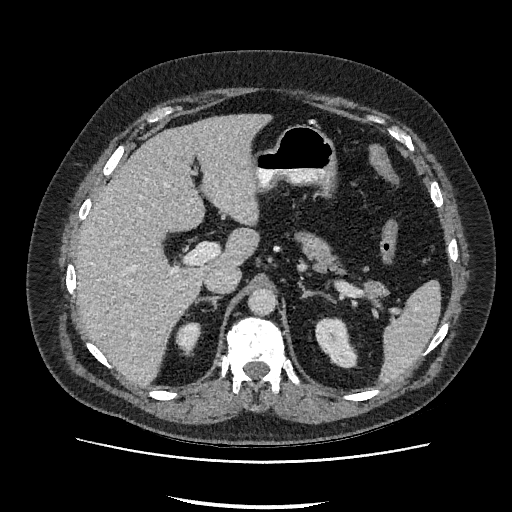

Liver, CT image
Liver — <bbox>76, 115, 270, 384</bbox>.
Kidney — <bbox>179, 324, 197, 348</bbox>, <bbox>316, 320, 354, 366</bbox>.